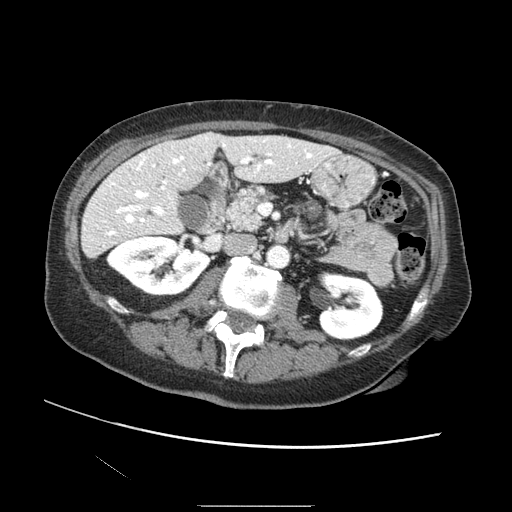
CT scan slice; 512x512
pancreas: 226:186:272:231, 304:197:321:228 | pancreatic tumor: 231:196:257:226